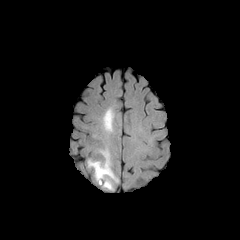
FLAIR MRI.
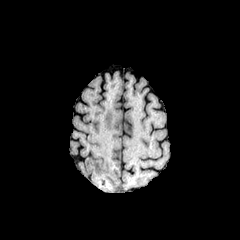
Same slice, T1-weighted MRI.
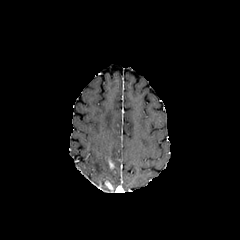
Post-contrast T1-weighted magnetic resonance.
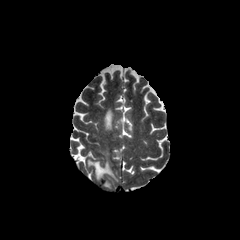
T2-weighted magnetic resonance.
4 edema regions are located at <bbox>88, 160, 101, 167</bbox>, <bbox>99, 149, 109, 168</bbox>, <bbox>95, 165, 118, 182</bbox>, <bbox>98, 107, 117, 132</bbox>. 2 enhancing tumor regions are located at <bbox>108, 157, 114, 168</bbox>, <bbox>103, 179, 113, 191</bbox>.